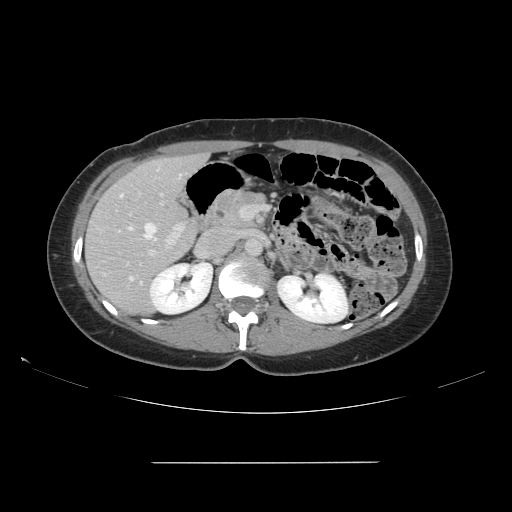

Image size 512x512; CT slice; Abdomen
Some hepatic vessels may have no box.
13 hepatic vessel regions are located at box=[127, 263, 128, 264]; box=[149, 250, 155, 254]; box=[166, 223, 183, 245]; box=[129, 277, 133, 279]; box=[144, 223, 156, 239]; box=[161, 202, 163, 204]; box=[128, 227, 133, 230]; box=[140, 281, 141, 283]; box=[178, 174, 181, 178]; box=[120, 194, 122, 196]; box=[160, 193, 161, 195]; box=[103, 273, 105, 275]; box=[157, 169, 159, 170].